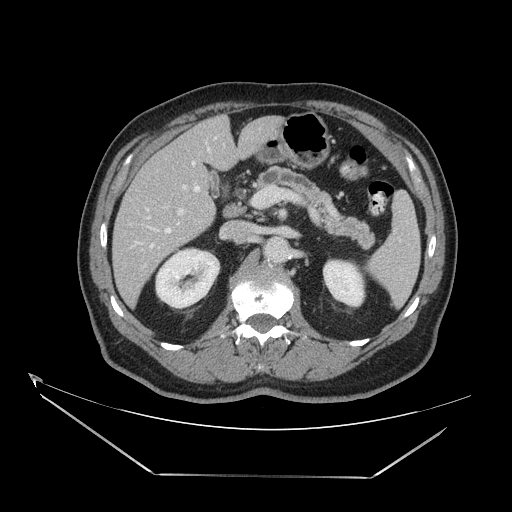 512x512, Computed tomography
{
  "pancreas": [
    "l=259, t=167, r=373, b=247"
  ]
}